MRI | Field of view 37x51 mm

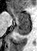 Anterior hippocampus at rect(9, 8, 29, 22).
Posterior hippocampus at rect(14, 23, 29, 36).